CT | Liver | Slice 23/45

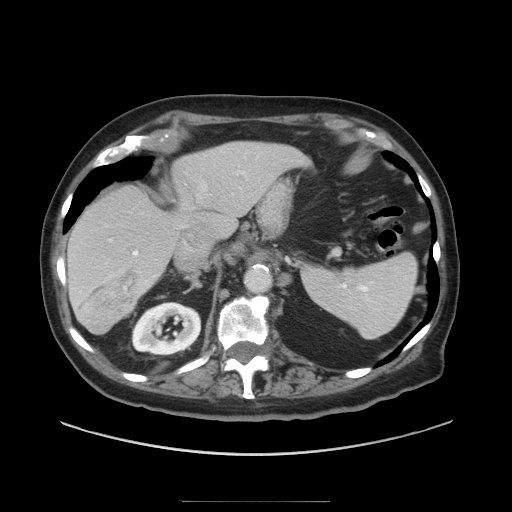
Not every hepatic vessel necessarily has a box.
Liver tumor: rect(87, 265, 140, 320).
Hepatic vessel: rect(109, 239, 112, 241); rect(199, 181, 206, 197); rect(133, 251, 138, 255); rect(238, 171, 245, 174).